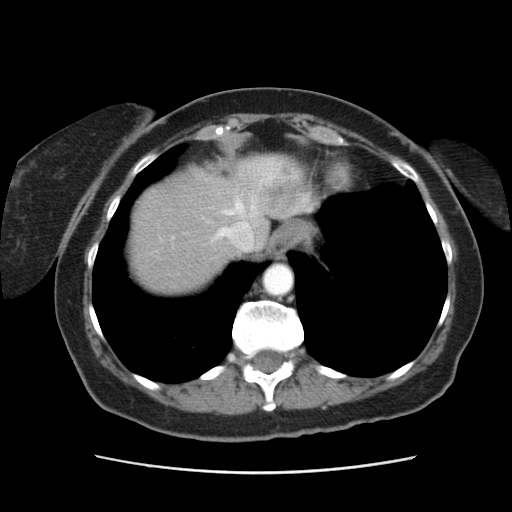 CT
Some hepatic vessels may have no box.
Liver tumor = left=253, top=161, right=307, bottom=216.
Hepatic vessel = left=224, top=203, right=243, bottom=215; left=218, top=219, right=257, bottom=249.